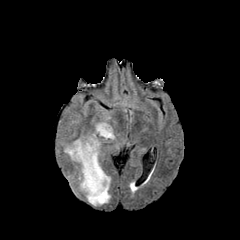
FLAIR MRI.
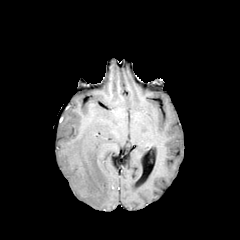
T1-weighted MRI.
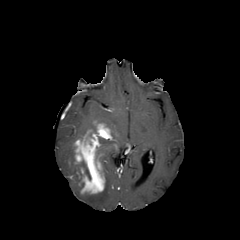
Same slice, post-contrast T1-weighted MR.
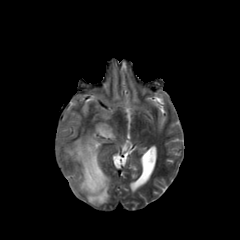
Same slice, T2-weighted MR image.
Brain
Non-enhancing tumor core at 78,160,90,180.
Edema at 84,170,111,206; 98,111,116,139; 65,175,77,195; 64,141,75,162; 76,166,83,191.
Enhancing tumor at 74,120,115,193.